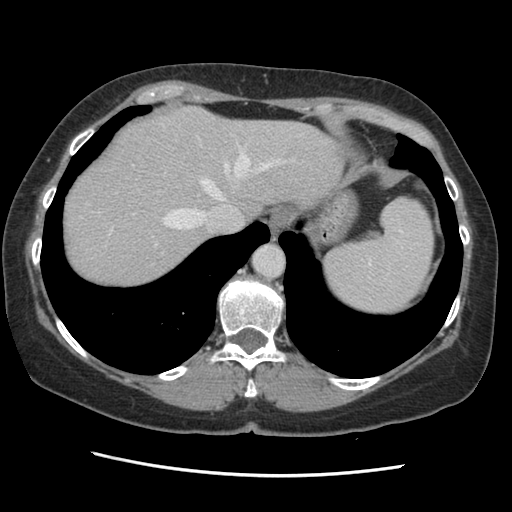
CT slice; Abdomen

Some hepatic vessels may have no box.
hepatic vessel: box=[287, 159, 294, 161]; box=[252, 160, 285, 170]; box=[224, 162, 228, 173]; box=[235, 143, 250, 177]; box=[110, 228, 111, 231]; box=[154, 241, 156, 246]; box=[162, 208, 207, 228]; box=[201, 178, 223, 199]